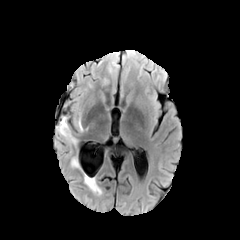
FLAIR magnetic resonance.
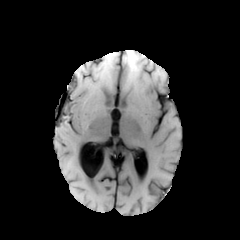
T1-weighted magnetic resonance of the same slice.
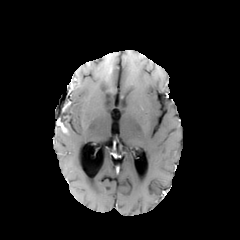
Post-contrast T1-weighted MR image.
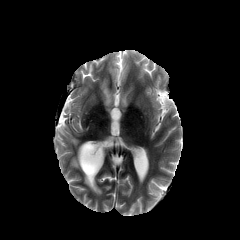
T2-weighted MR of the same slice.
Brain
edema:
  - <box>84,175,101,193</box>
  - <box>72,158,79,167</box>
  - <box>56,116,76,144</box>
  - <box>75,117,82,131</box>